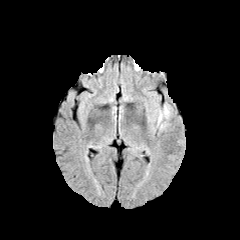
FLAIR MR image.
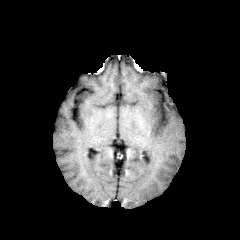
Same slice, T1-weighted MR image.
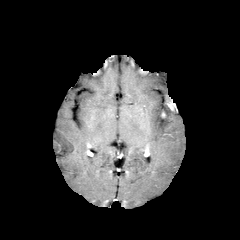
Post-contrast T1-weighted MRI.
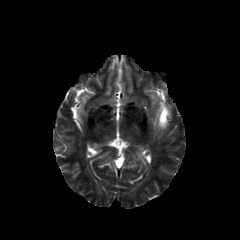
T2-weighted MR.
Image size 240x240
Annotated regions:
- edema: <bbox>156, 108, 167, 129</bbox>, <bbox>163, 105, 170, 117</bbox>